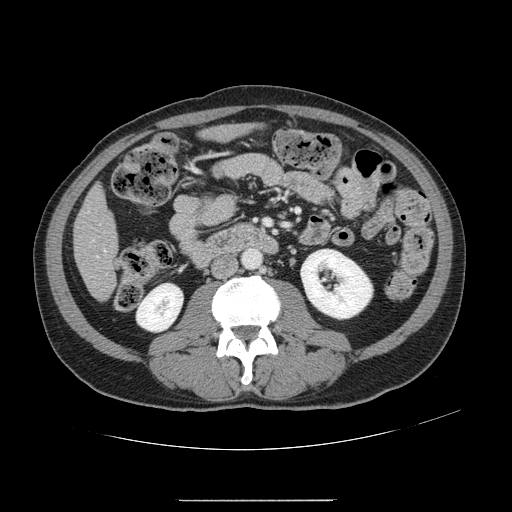
CT image, 512x512 px

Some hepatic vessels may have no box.
The hepatic vessel is bounded by l=104, t=250, r=105, b=252.